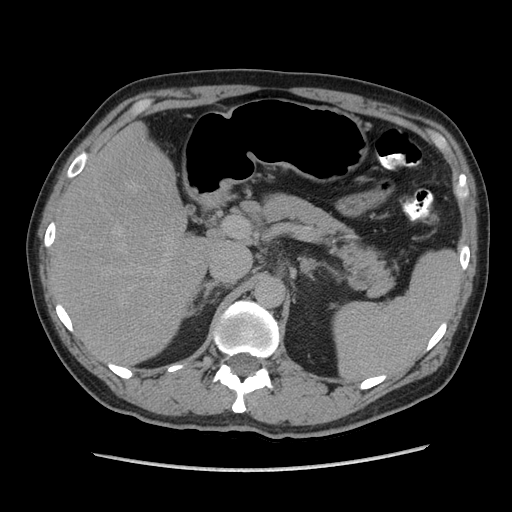
CT scan slice | Image size 512x512
Pancreas — [246,193,392,291].